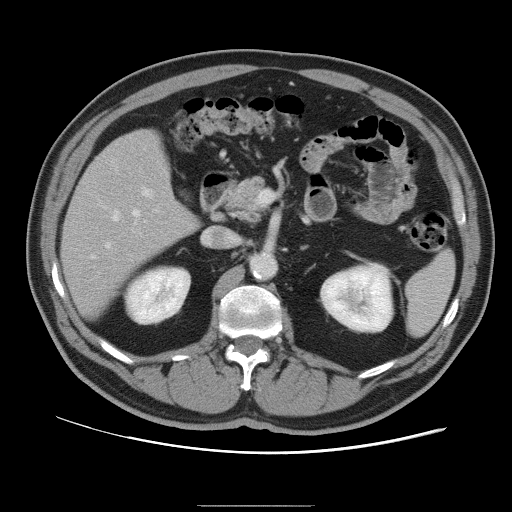 Liver | CT image

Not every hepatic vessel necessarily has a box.
Hepatic vessel = region(139, 231, 141, 234); region(115, 164, 117, 169); region(91, 255, 95, 258); region(133, 209, 139, 218); region(105, 243, 111, 247); region(97, 272, 99, 276); region(144, 220, 146, 222); region(142, 188, 152, 196); region(112, 210, 120, 219); region(135, 219, 136, 223); region(154, 209, 158, 211); region(111, 161, 113, 162).